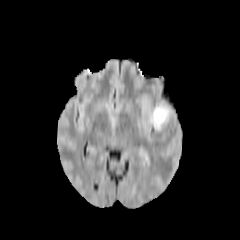
FLAIR MRI.
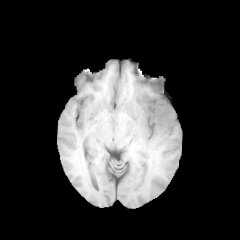
T1-weighted magnetic resonance of the same slice.
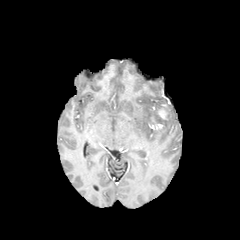
Post-contrast T1-weighted magnetic resonance of the same slice.
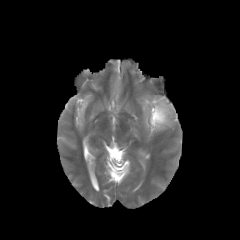
T2-weighted magnetic resonance.
Image size 240x240; Head
edema: {"x1": 157, "y1": 117, "x2": 176, "y2": 139}, {"x1": 151, "y1": 98, "x2": 173, "y2": 130} | enhancing tumor: {"x1": 159, "y1": 109, "x2": 168, "y2": 120}